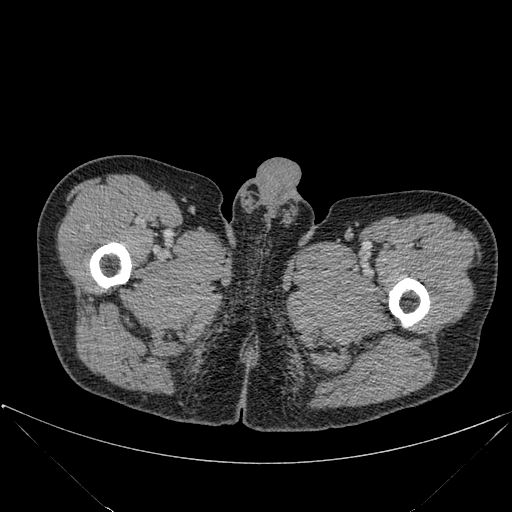
512x512; Computed tomography
Bone at 89,244,130,291; 387,280,428,329.